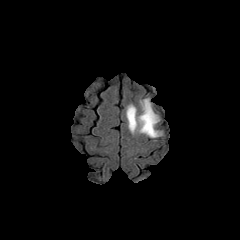
FLAIR MR.
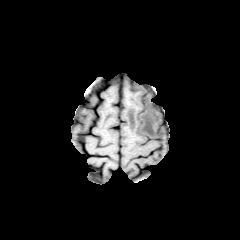
T1-weighted magnetic resonance of the same slice.
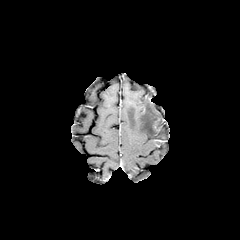
Post-contrast T1-weighted magnetic resonance of the same slice.
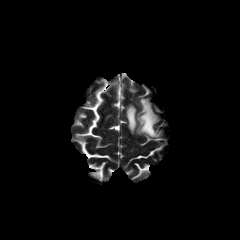
Same slice, T2-weighted MR.
Edema = bbox(126, 98, 161, 138).